FLAIR MR.
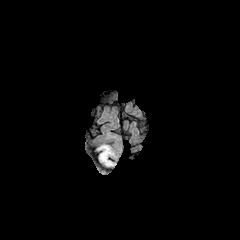
T1-weighted MR.
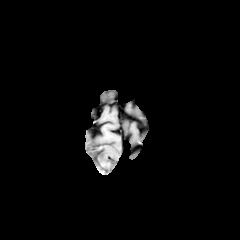
Post-contrast T1-weighted MRI.
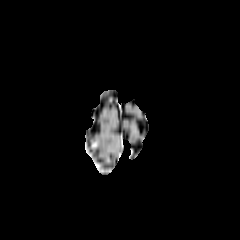
T2-weighted MRI.
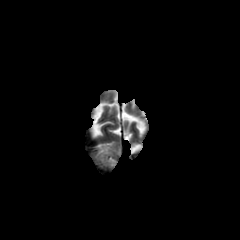
Edema = (left=97, top=144, right=119, bottom=166).